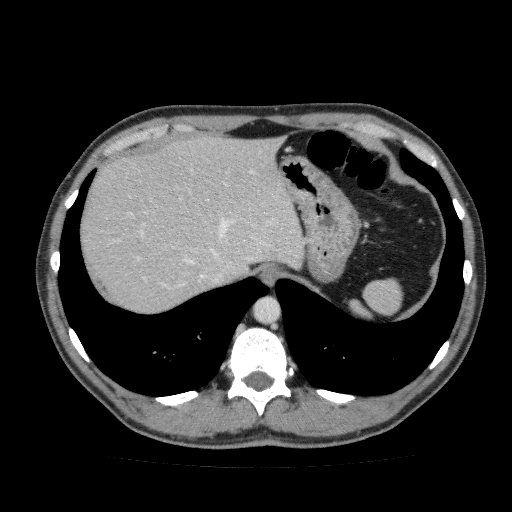 CT scan slice, Abdomen
The liver is bounded by [x1=80, y1=134, x2=304, y2=313].